CT; Image size 512x512
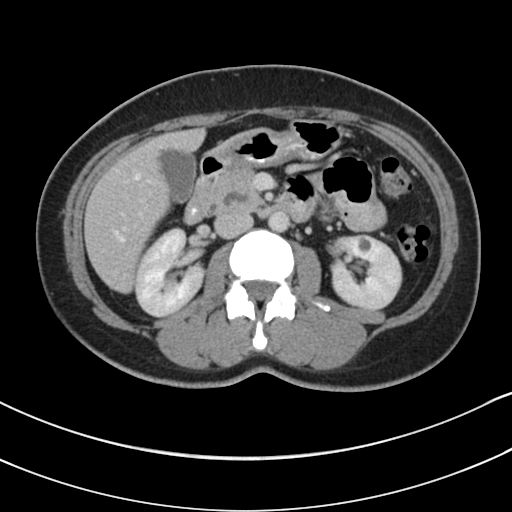
pancreas:
  - 202 161 263 216
pancreatic_tumor:
  - 222 191 250 205